Field of view 330 mm wide, 1.50 mm slice spacing, CT image, Slice 20 of 141

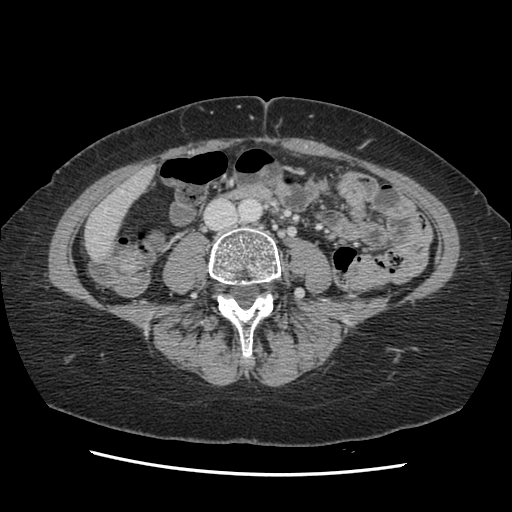
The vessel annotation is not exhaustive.
Hepatic vessel — l=105, t=209, r=106, b=210.